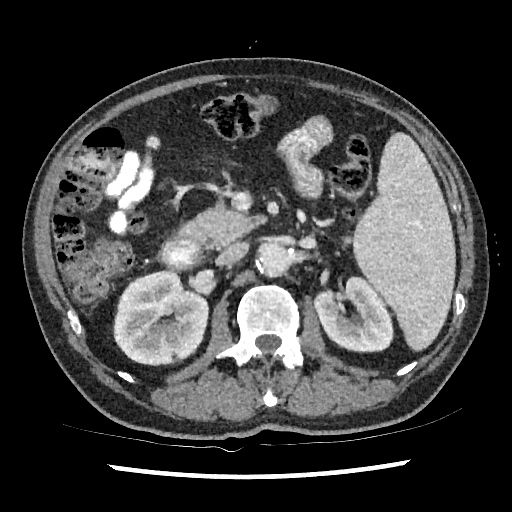

CT image | Abdomen | 512x512 px
{"kidney": ["314 277 392 351", "114 271 208 364"]}